Slice index 668 | CT image

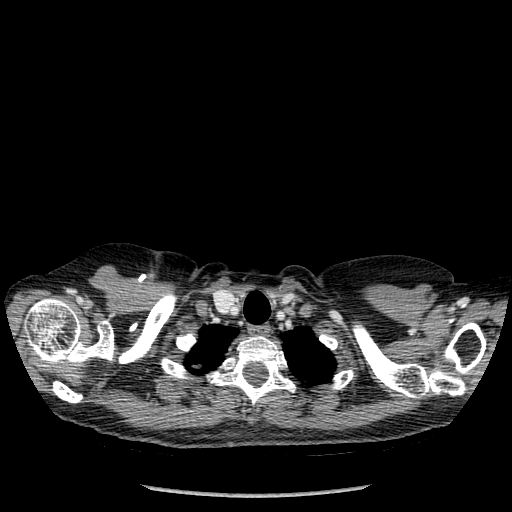 Segmented structures:
- lung: bbox(185, 325, 237, 374); bbox(282, 326, 336, 385); bbox(243, 291, 270, 324)
- bone: bbox(331, 370, 353, 389); bbox(176, 333, 195, 351); bbox(24, 298, 114, 365); bbox(51, 381, 82, 403); bbox(353, 325, 465, 397); bbox(206, 335, 295, 404); bbox(319, 334, 337, 349); bbox(161, 358, 189, 378); bbox(443, 322, 486, 374); bbox(118, 292, 176, 363)